Head.
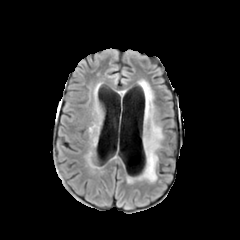
FLAIR MR.
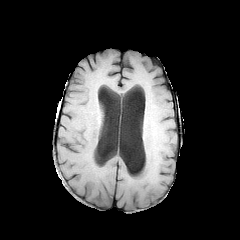
Same slice, T1-weighted MRI.
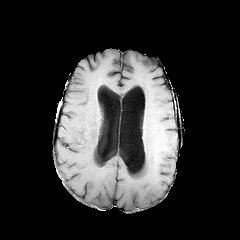
Post-contrast T1-weighted MR image.
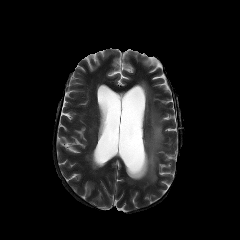
T2-weighted MR.
edema: region(136, 80, 162, 181)